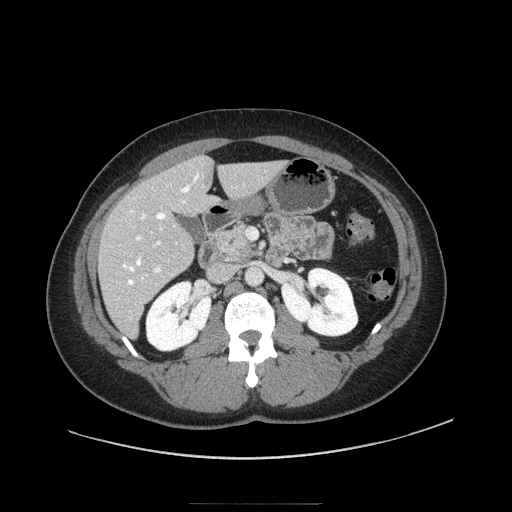 512x512 px | CT | Abdomen
The pancreatic tumor lies within bbox=[226, 238, 255, 260]. The pancreas is located at bbox=[215, 222, 257, 264].